FLAIR MR image.
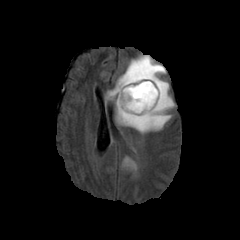
T1-weighted MRI.
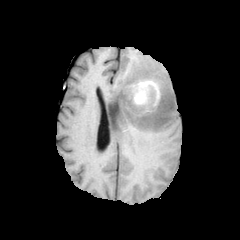
Post-contrast T1-weighted MR.
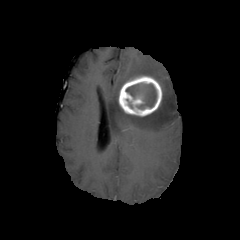
T2-weighted MRI.
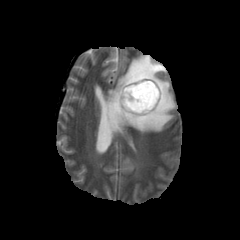
Brain | 240x240 px
<segmentation>
  <enhancing_tumor>118,75,162,116</enhancing_tumor>
  <non-enhancing_tumor_core>136,83,163,118; 116,92,123,114; 126,83,156,107</non-enhancing_tumor_core>
  <edema>109,55,174,132</edema>
</segmentation>